CT. 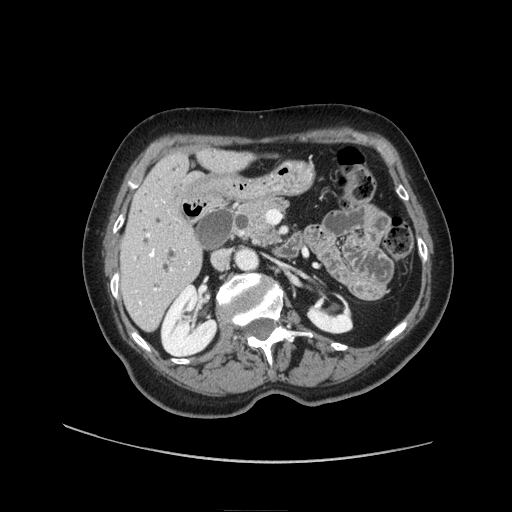 The pancreas lies within <box>233,198,287,245</box>. The pancreatic tumor appears at <box>258,229,278,245</box>.